Image width 398 mm | Pelvis | CT scan slice 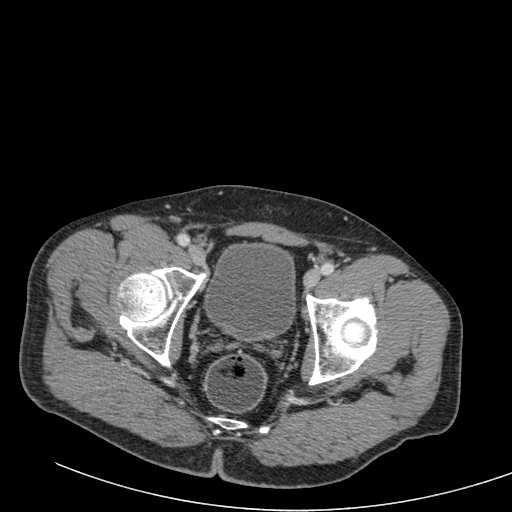

The urinary bladder lies within box=[205, 242, 295, 342].